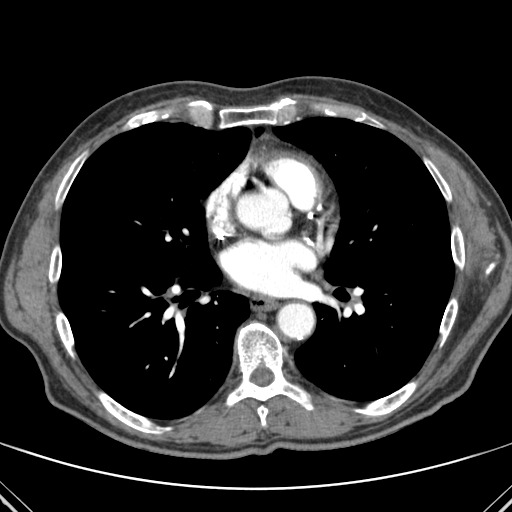
512x512, Chest, CT image

Annotated regions:
- bone (principal 15 of 18): rect(226, 322, 311, 409); rect(451, 226, 464, 268); rect(189, 100, 212, 110); rect(355, 382, 416, 415); rect(49, 246, 61, 282); rect(425, 159, 451, 200); rect(56, 313, 73, 356); rect(55, 155, 84, 205); rect(440, 299, 457, 345); rect(350, 113, 375, 122); rect(257, 405, 267, 426); rect(127, 112, 156, 127); rect(219, 98, 295, 127); rect(166, 306, 182, 324); rect(98, 393, 170, 433)
- lung: rect(273, 117, 454, 400); rect(58, 122, 250, 418); rect(255, 128, 263, 136)